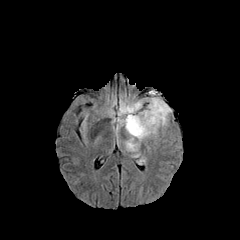
FLAIR MR image.
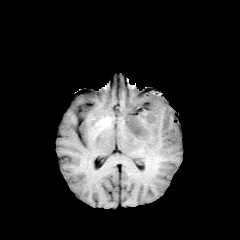
T1-weighted magnetic resonance.
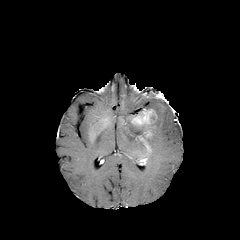
Post-contrast T1-weighted magnetic resonance.
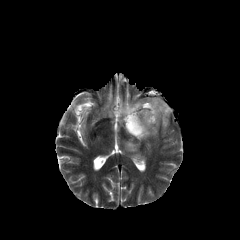
T2-weighted MR.
Brain, 240x240
{"enhancing_tumor": ["rect(132, 109, 151, 124)", "rect(139, 158, 147, 165)"], "edema": ["rect(112, 90, 172, 158)"], "non-enhancing_tumor_core": ["rect(129, 108, 156, 137)"]}